CT scan slice 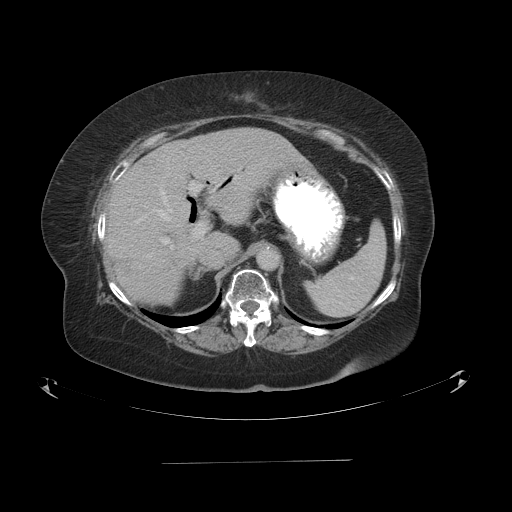
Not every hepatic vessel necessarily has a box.
5 hepatic vessel regions are located at <bbox>164, 197, 165, 202</bbox>, <bbox>193, 223, 204, 237</bbox>, <bbox>162, 239, 168, 243</bbox>, <bbox>160, 211, 169, 219</bbox>, <bbox>191, 183, 199, 190</bbox>.